Slice 71 of 155, Head
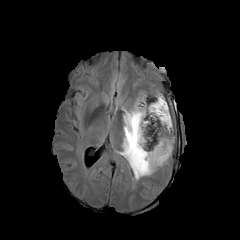
FLAIR magnetic resonance.
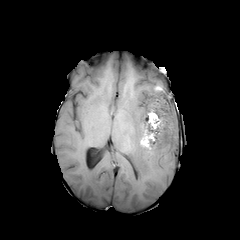
Same slice, T1-weighted magnetic resonance.
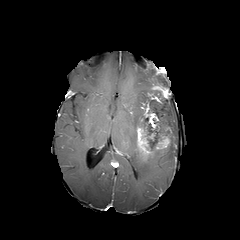
Same slice, post-contrast T1-weighted MR.
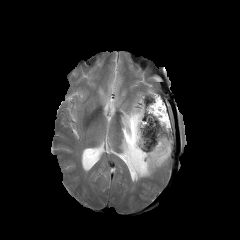
T2-weighted MR image of the same slice.
Annotated regions:
* edema: <bbox>102, 72, 174, 182</bbox>
* enhancing tumor: <bbox>136, 128, 145, 155</bbox>, <bbox>156, 138, 169, 149</bbox>
* non-enhancing tumor core: <bbox>140, 96, 170, 153</bbox>, <bbox>135, 126, 145, 160</bbox>